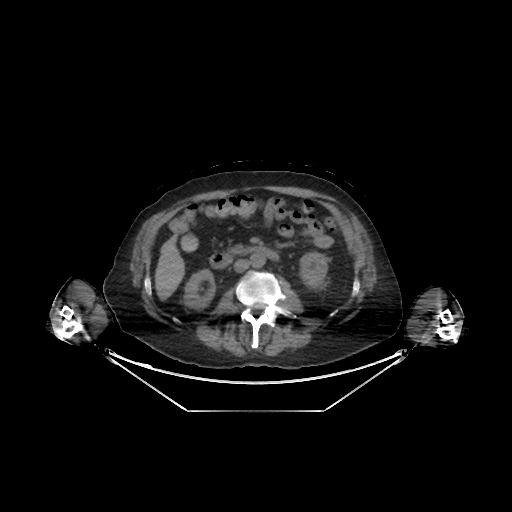
CT image
kidney:
  - [x1=179, y1=267, x2=219, y2=311]
  - [x1=298, y1=252, x2=331, y2=295]
liver:
  - [x1=181, y1=235, x2=197, y2=251]
  - [x1=155, y1=235, x2=184, y2=298]